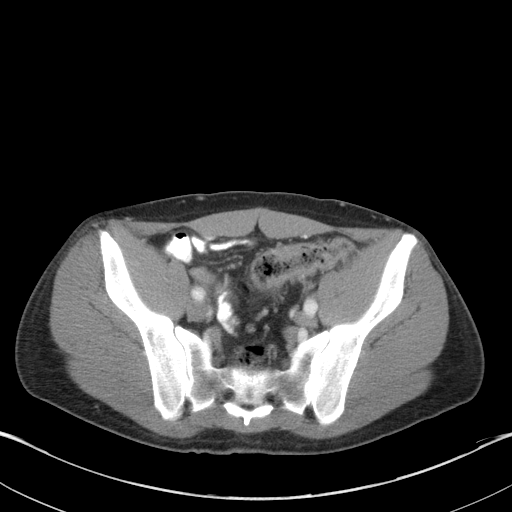

CT slice. 512x512 px.

colon tumor: x1=249, y1=238, x2=354, y2=290